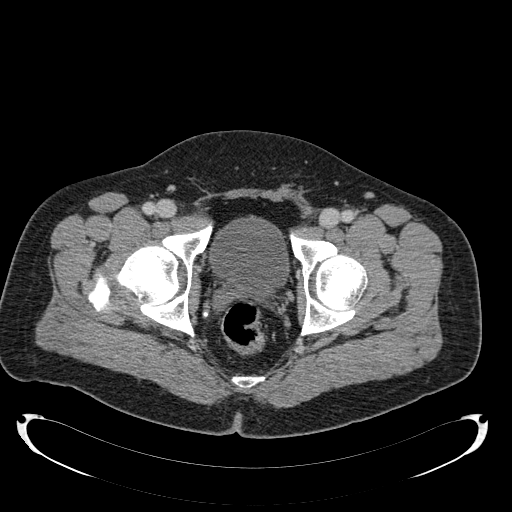 CT image; Pelvis

Annotated regions:
* urinary bladder: box=[208, 217, 289, 306]